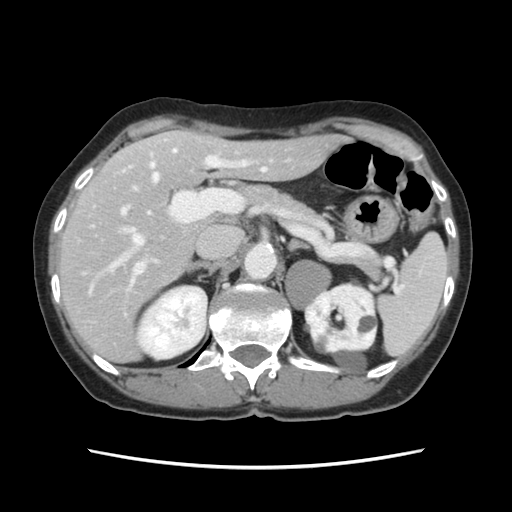

CT image, 512x512, Abdomen
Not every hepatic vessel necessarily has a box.
12 hepatic vessel regions are located at <box>148,212,149,214</box>, <box>205,156,246,166</box>, <box>121,206,128,214</box>, <box>173,149,175,152</box>, <box>130,262,144,287</box>, <box>122,170,124,171</box>, <box>153,260,156,262</box>, <box>151,163,154,166</box>, <box>128,166,131,167</box>, <box>124,228,142,246</box>, <box>109,254,128,269</box>, <box>152,174,158,181</box>.